Brain
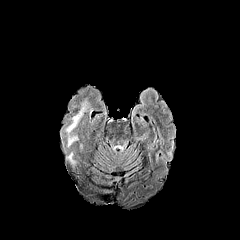
FLAIR MR image.
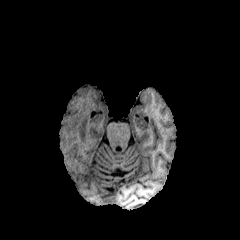
Same slice, T1-weighted MR image.
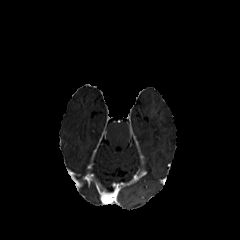
Post-contrast T1-weighted magnetic resonance of the same slice.
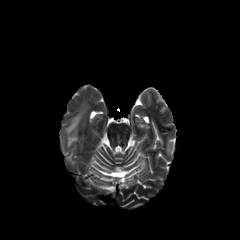
T2-weighted MR image of the same slice.
The edema is bounded by (63,99,90,148).